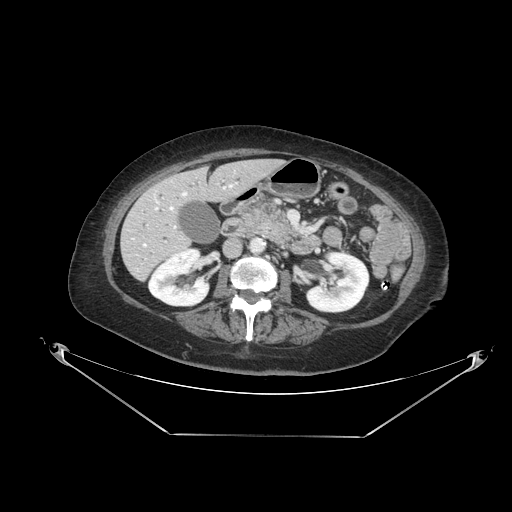
CT slice; Abdomen
Findings:
• pancreas: bbox(246, 205, 285, 242)